Image size 240x240, Brain, Slice 35/155
FLAIR MR.
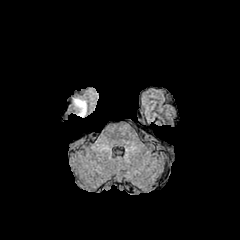
T1-weighted MRI.
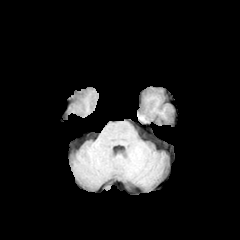
Post-contrast T1-weighted MR image.
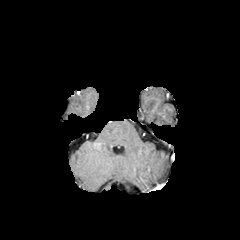
T2-weighted MR image.
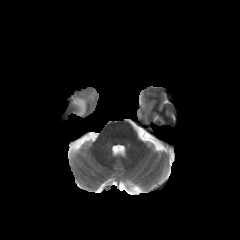
edema: (x1=73, y1=93, x2=94, y2=117)